FLAIR magnetic resonance.
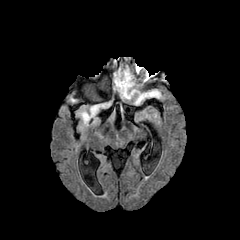
T1-weighted MRI.
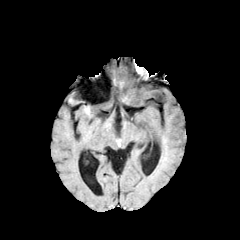
Post-contrast T1-weighted magnetic resonance.
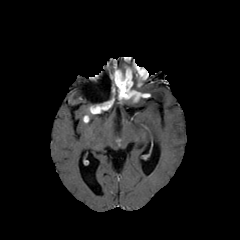
T2-weighted MR.
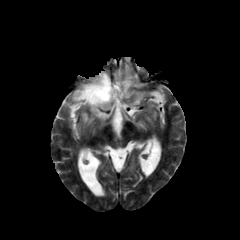
Findings:
• enhancing tumor: <box>92,104,103,112</box>, <box>113,66,149,101</box>
• non-enhancing tumor core: <box>128,66,141,89</box>, <box>101,100,112,109</box>
• edema: <box>82,112,95,121</box>, <box>135,68,146,87</box>, <box>143,89,163,99</box>, <box>122,98,146,105</box>